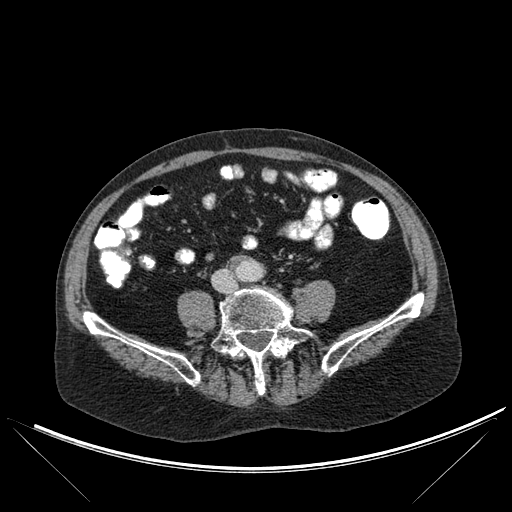

CT slice. 512x512 px.

{
  "bone": [
    "region(83, 311, 200, 385)",
    "region(220, 289, 307, 394)",
    "region(322, 293, 423, 374)"
  ]
}